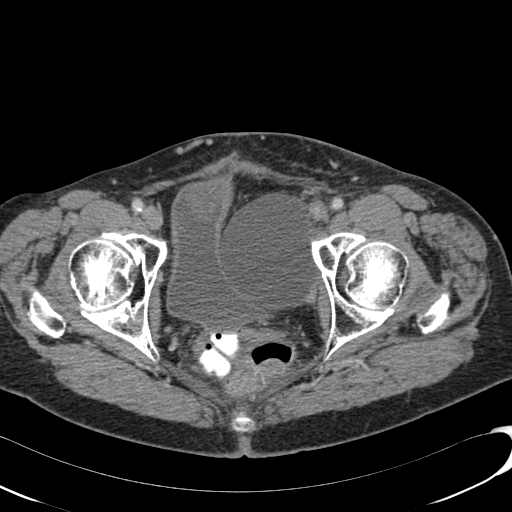 Pelvis. CT scan slice.

The urinary bladder is bounded by x1=166, y1=175, x2=264, y2=332.